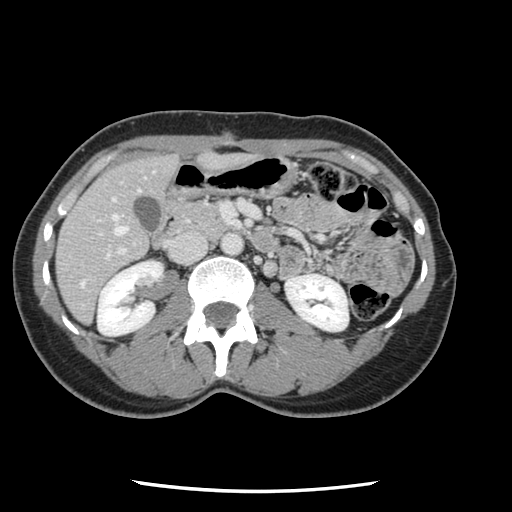

Abdomen. CT slice.
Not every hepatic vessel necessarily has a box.
Annotated regions:
- hepatic vessel: {"x1": 80, "y1": 280, "x2": 84, "y2": 285}, {"x1": 112, "y1": 214, "x2": 117, "y2": 219}, {"x1": 112, "y1": 198, "x2": 115, "y2": 200}, {"x1": 114, "y1": 226, "x2": 127, "y2": 235}, {"x1": 119, "y1": 248, "x2": 124, "y2": 252}